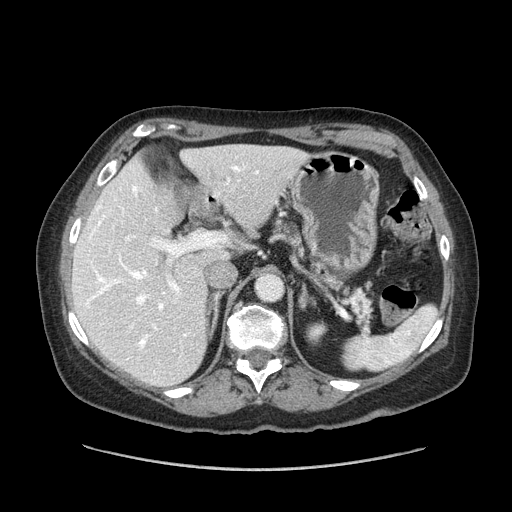
CT slice; Image size 512x512
Findings:
• pancreas: l=275, t=220, r=371, b=327